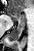
MRI slice.

Anterior hippocampus = bbox=[8, 13, 24, 21].
Posterior hippocampus = bbox=[8, 22, 25, 40].